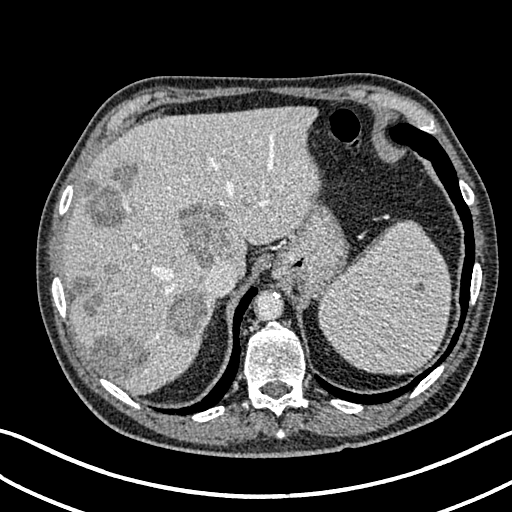

CT image
Findings:
- liver lesion: (x1=72, y1=276, x2=95, y2=294), (x1=180, y1=203, x2=231, y2=270), (x1=82, y1=290, x2=103, y2=314), (x1=114, y1=161, x2=140, y2=187), (x1=85, y1=178, x2=125, y2=229), (x1=166, y1=290, x2=206, y2=338), (x1=87, y1=333, x2=149, y2=379), (x1=103, y1=264, x2=119, y2=274), (x1=175, y1=152, x2=182, y2=163)
- liver: (x1=64, y1=108, x2=322, y2=392)